Image size 512x512; Slice 167/282; CT scan slice
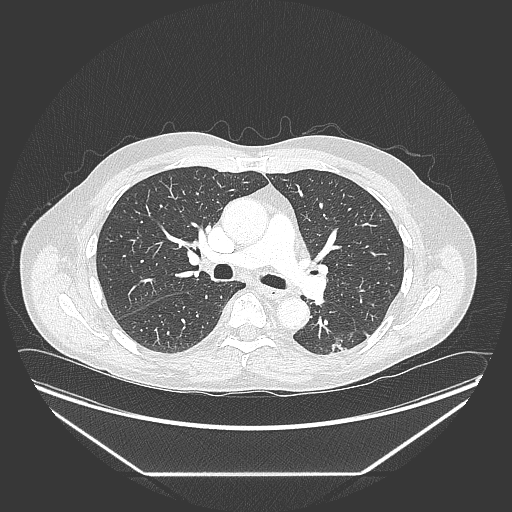
Lung tumor — x1=324, y1=331, x2=355, y2=354.